Field of view 240x240 mm
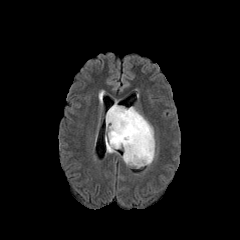
FLAIR magnetic resonance.
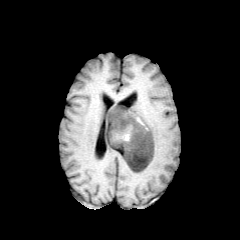
Same slice, T1-weighted MRI.
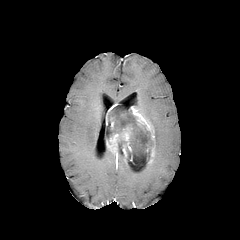
Same slice, post-contrast T1-weighted MR image.
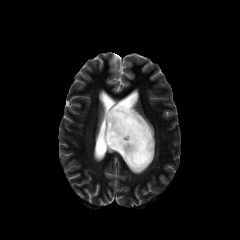
Same slice, T2-weighted MR.
4 enhancing tumor regions are located at [130, 106, 154, 140], [106, 104, 116, 125], [106, 126, 132, 162], [148, 146, 154, 163]. 2 edema regions are bounded by [153, 138, 157, 161], [126, 163, 144, 168]. 2 non-enhancing tumor core regions are located at [118, 140, 125, 150], [105, 106, 153, 166].